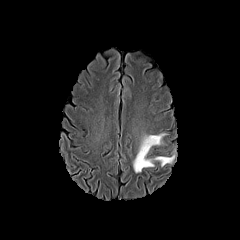
FLAIR MRI.
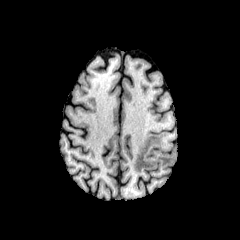
T1-weighted magnetic resonance of the same slice.
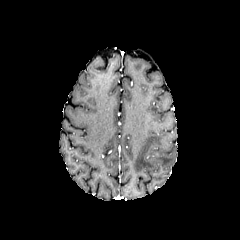
Post-contrast T1-weighted magnetic resonance.
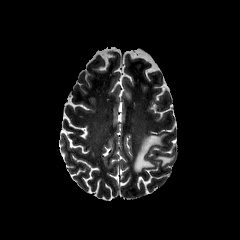
T2-weighted MRI.
240x240 px.
2 edema regions are bounded by (left=132, top=133, right=166, bottom=173), (left=152, top=155, right=174, bottom=166).